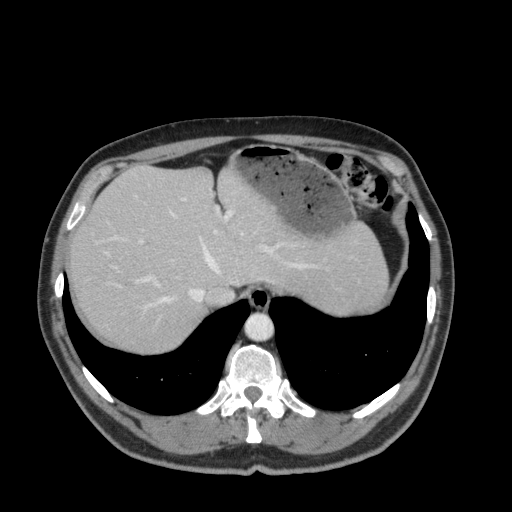 512x512 px. Computed tomography.
Liver: [71, 166, 386, 350].